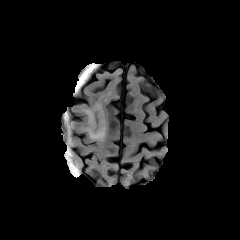
FLAIR MRI.
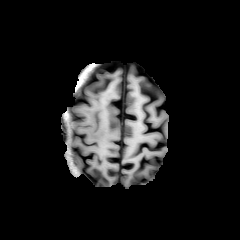
T1-weighted MRI.
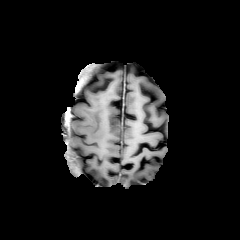
Post-contrast T1-weighted MR image of the same slice.
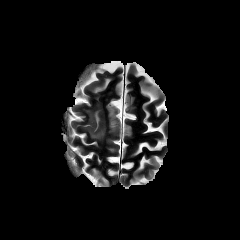
T2-weighted MR image.
Head, Image size 240x240
edema: bbox=[86, 110, 105, 139]